Field of view 240x240 mm
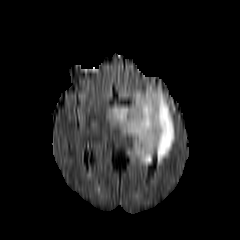
FLAIR magnetic resonance.
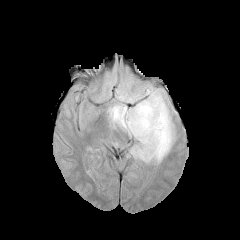
Same slice, T1-weighted magnetic resonance.
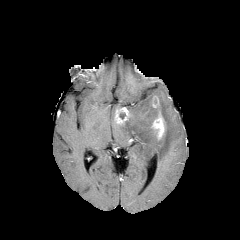
Same slice, post-contrast T1-weighted MR image.
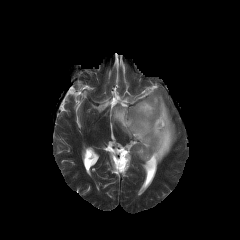
T2-weighted MR image of the same slice.
enhancing_tumor:
  - bbox=[114, 107, 129, 123]
  - bbox=[151, 111, 166, 139]
edema:
  - bbox=[109, 106, 123, 122]
  - bbox=[118, 85, 174, 165]